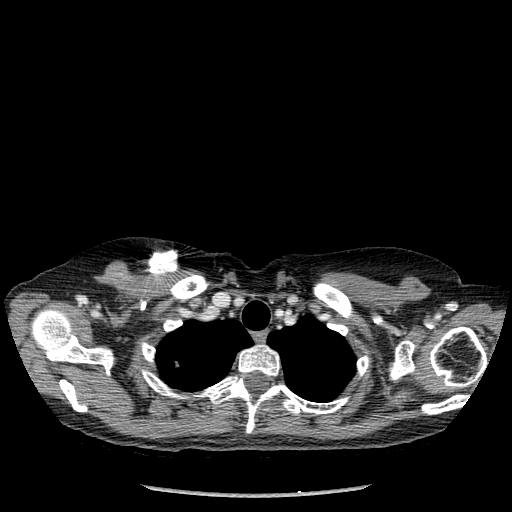
Thorax | Computed tomography | Image size 512x512
13 bone regions are located at (left=428, top=326, right=487, bottom=388), (left=193, top=344, right=348, bottom=432), (left=141, top=342, right=155, bottom=362), (left=314, top=283, right=353, bottom=319), (left=31, top=306, right=113, bottom=375), (left=59, top=379, right=87, bottom=411), (left=390, top=341, right=415, bottom=380), (left=141, top=370, right=187, bottom=398), (left=422, top=394, right=469, bottom=414), (left=170, top=274, right=208, bottom=301), (left=163, top=319, right=182, bottom=331), (left=321, top=314, right=347, bottom=335), (left=357, top=355, right=369, bottom=376). 2 lung regions are located at (left=267, top=315, right=355, bottom=402), (left=156, top=301, right=269, bottom=391).